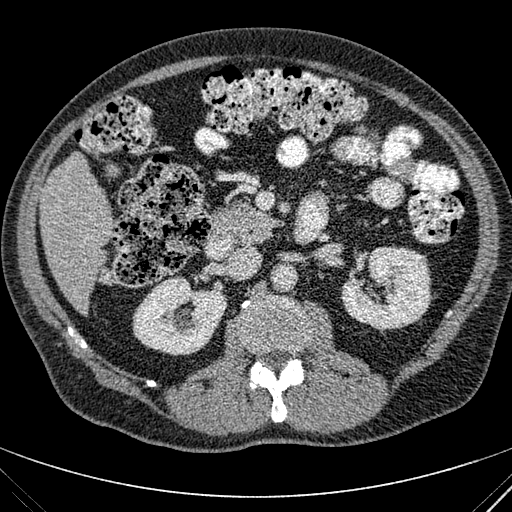

CT slice, 512x512 px
Liver: bounding box box(40, 153, 113, 313).
Kidney: bounding box box(341, 247, 430, 329); box(133, 277, 226, 354); box(356, 252, 367, 270).